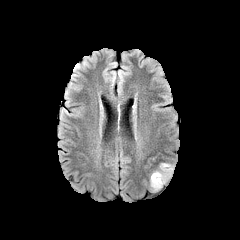
FLAIR MR.
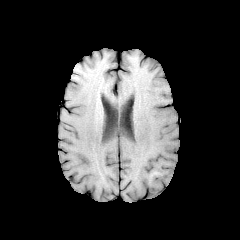
T1-weighted MRI.
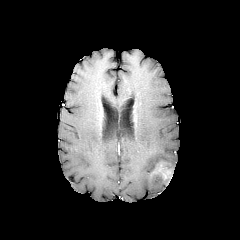
Post-contrast T1-weighted magnetic resonance of the same slice.
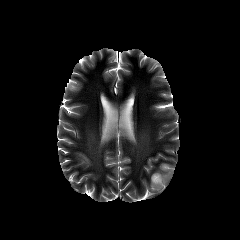
Same slice, T2-weighted MR.
240x240
Edema at 150 163 174 192.